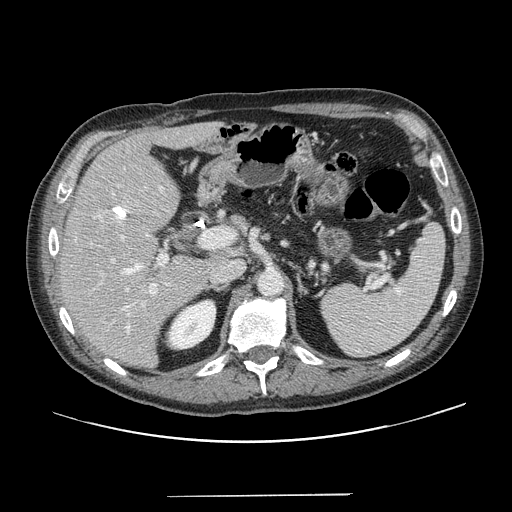

Computed tomography
Findings:
* pancreas: (left=180, top=207, right=278, bottom=246), (left=356, top=266, right=370, bottom=278)